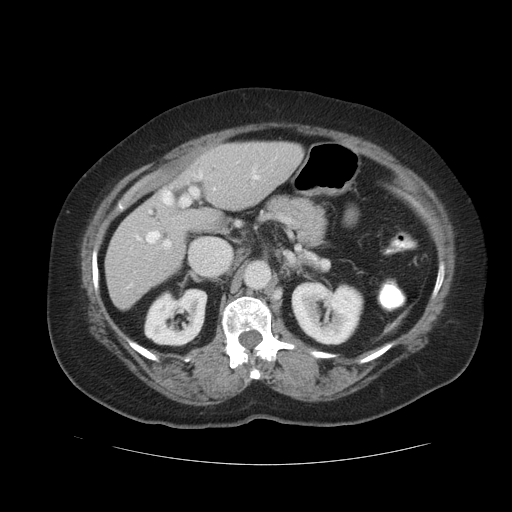
Abdomen | 512x512 px | Computed tomography

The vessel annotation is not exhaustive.
Hepatic vessel at {"x1": 137, "y1": 237, "x2": 140, "y2": 239}, {"x1": 164, "y1": 192, "x2": 169, "y2": 202}, {"x1": 253, "y1": 171, "x2": 257, "y2": 178}, {"x1": 163, "y1": 239, "x2": 170, "y2": 248}, {"x1": 146, "y1": 231, "x2": 159, "y2": 242}, {"x1": 191, "y1": 189, "x2": 196, "y2": 194}, {"x1": 181, "y1": 198, "x2": 189, "y2": 205}, {"x1": 197, "y1": 171, "x2": 202, "y2": 178}.